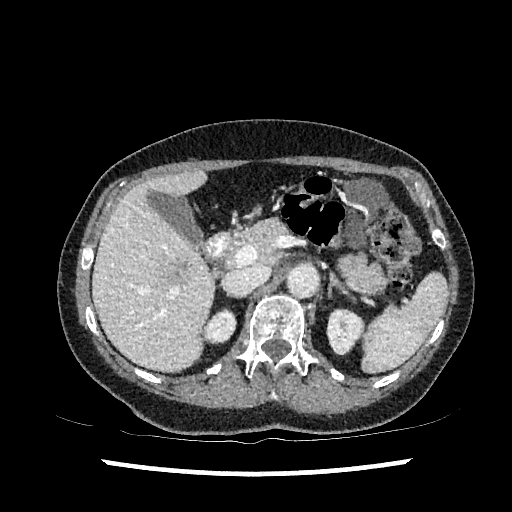
CT image

{
  "focal_liver_lesion": [
    "box=[168, 261, 191, 283]"
  ],
  "liver": [
    "box=[93, 171, 213, 371]"
  ],
  "kidney": [
    "box=[328, 310, 362, 353]",
    "box=[206, 311, 233, 339]"
  ]
}